Slice 93 of 155. Image width 240 mm.
FLAIR magnetic resonance.
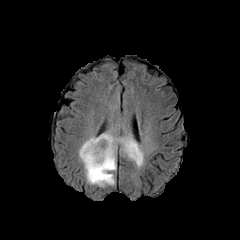
T1-weighted MR image.
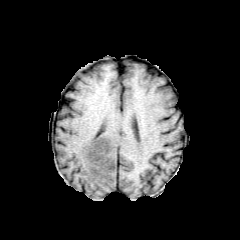
Post-contrast T1-weighted MRI.
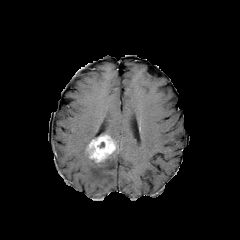
T2-weighted MR.
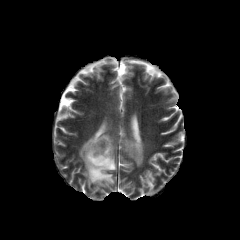
{"enhancing_tumor": ["x1=85, y1=134, x2=118, y2=163"], "edema": ["x1=78, y1=133, x2=116, y2=187", "x1=101, y1=117, x2=144, y2=167"]}